Slice index 576; CT image

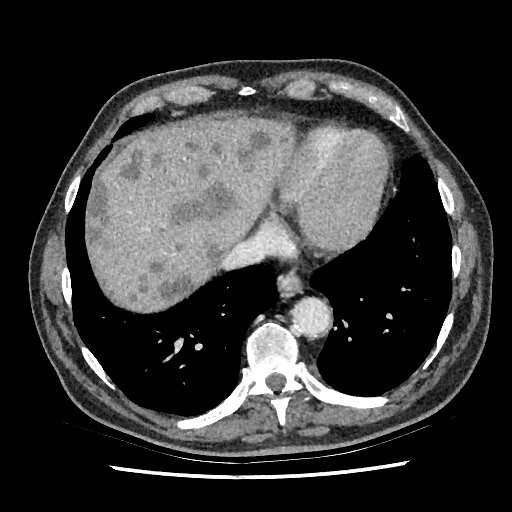

Findings:
* liver lesion: bbox(147, 131, 157, 143); bbox(175, 241, 185, 251); bbox(121, 150, 143, 181); bbox(136, 274, 149, 292); bbox(204, 243, 221, 271); bbox(237, 131, 271, 171); bbox(88, 227, 102, 244); bbox(152, 152, 160, 167); bbox(88, 176, 110, 223); bbox(169, 181, 240, 228); bbox(196, 162, 209, 175); bbox(147, 256, 194, 301); bbox(129, 292, 139, 303); bbox(186, 141, 200, 149); bbox(280, 137, 289, 143)
* liver: bbox(88, 114, 293, 311)